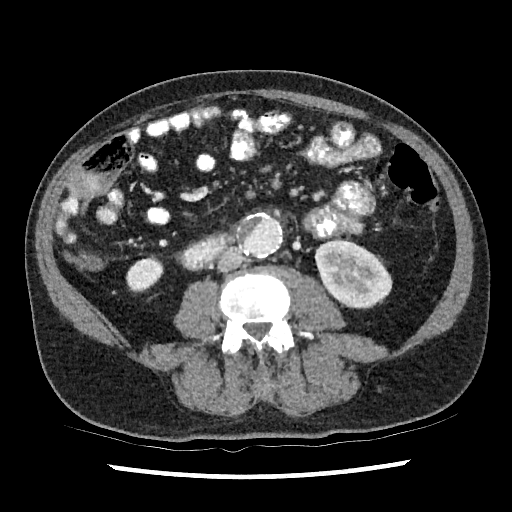 512x512 px. Abdomen. CT slice.

- kidney: x1=127, y1=259, x2=162, y2=290; x1=317, y1=241, x2=391, y2=307